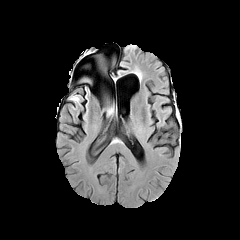
FLAIR magnetic resonance.
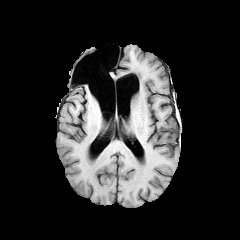
T1-weighted MR of the same slice.
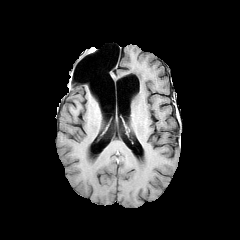
Post-contrast T1-weighted MRI.
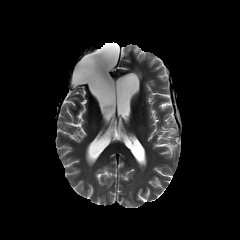
Same slice, T2-weighted MR image.
Brain.
* edema: region(70, 95, 81, 103)